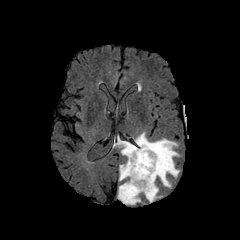
FLAIR magnetic resonance.
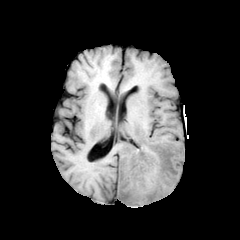
T1-weighted magnetic resonance.
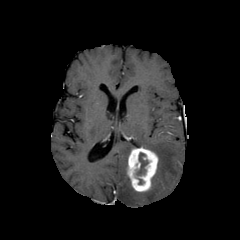
Same slice, post-contrast T1-weighted MR image.
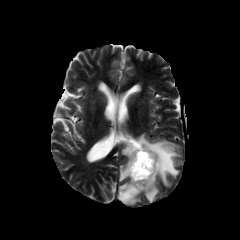
T2-weighted MR.
Head
Non-enhancing tumor core — (left=139, top=153, right=146, bottom=173).
Enhancing tumor — (left=126, top=146, right=159, bottom=192).
Edema — (left=118, top=162, right=127, bottom=181), (left=134, top=132, right=180, bottom=202), (left=112, top=135, right=133, bottom=157), (left=117, top=180, right=141, bottom=205).